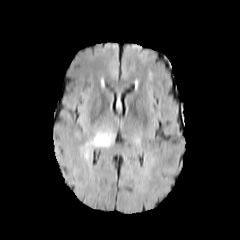
FLAIR MR.
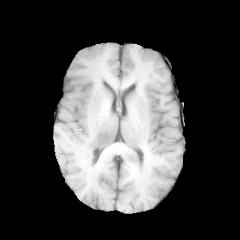
T1-weighted MR.
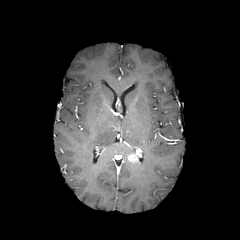
Post-contrast T1-weighted MR image.
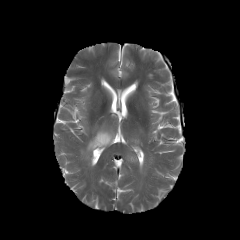
Same slice, T2-weighted MRI.
240x240.
enhancing_tumor:
  - box=[127, 153, 139, 164]
edema:
  - box=[85, 130, 114, 152]